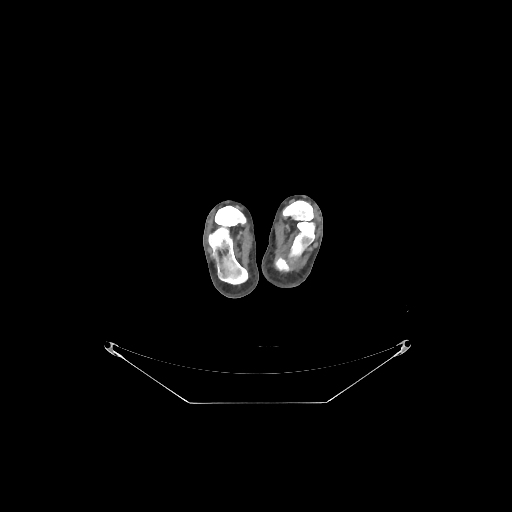

Image size 512x512 | CT
3 bone regions are located at region(283, 200, 314, 260); region(275, 258, 289, 270); region(209, 206, 247, 284).